CT image; 512x512

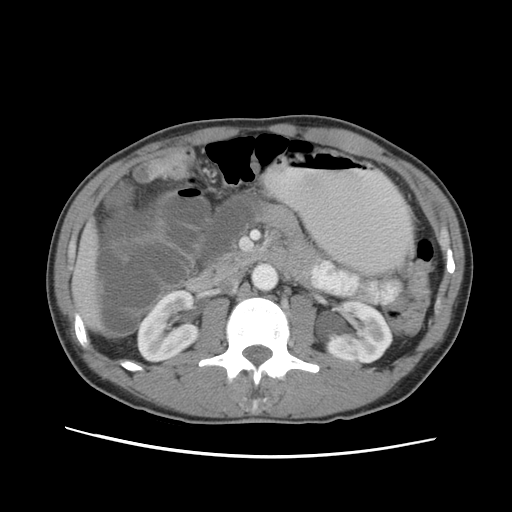 Colon tumor at [148,152,188,181].